CT; 512x512 px

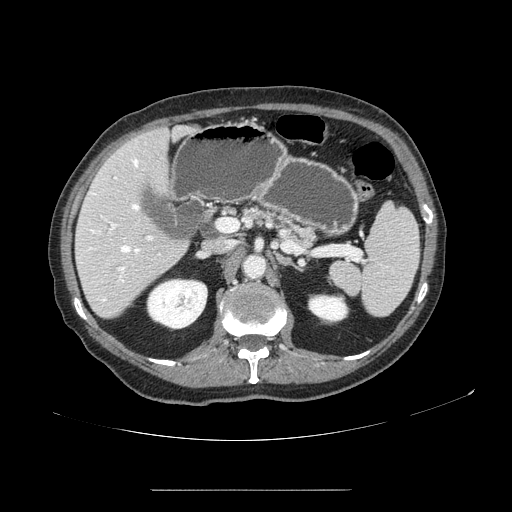 Pancreas: bounding box x1=239 y1=203 x2=320 y2=248.